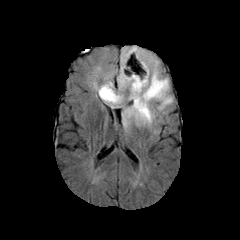
FLAIR MR image.
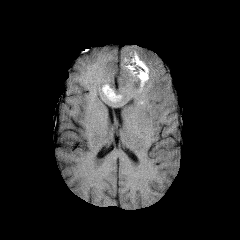
T1-weighted MRI of the same slice.
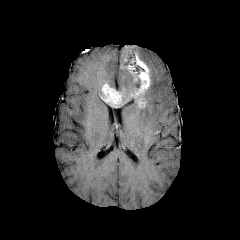
Post-contrast T1-weighted MRI.
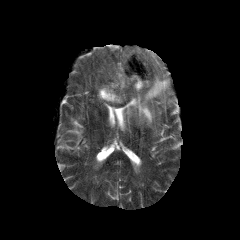
T2-weighted MR image.
* edema: bbox=[114, 47, 173, 128]
* non-enhancing tumor core: bbox=[132, 89, 147, 108]; bbox=[114, 58, 146, 106]
* enhancing tumor: bbox=[100, 84, 122, 107]; bbox=[131, 60, 149, 97]